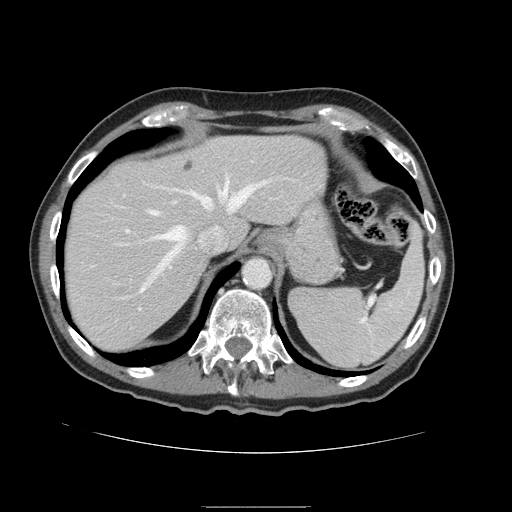
Abdomen | Computed tomography

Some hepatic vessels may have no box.
• hepatic vessel: 219,179,266,211; 183,191,212,217; 127,229,129,231; 171,189,181,190; 139,285,145,292; 149,226,186,281; 199,225,227,251; 149,210,158,214